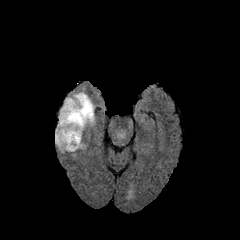
FLAIR MR.
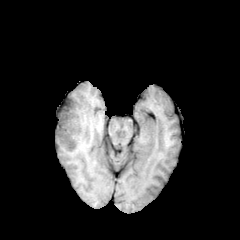
T1-weighted MR of the same slice.
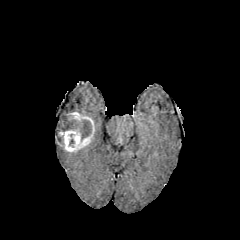
Post-contrast T1-weighted magnetic resonance of the same slice.
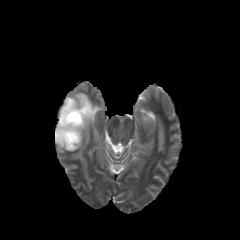
T2-weighted MRI of the same slice.
Image size 240x240; Head
The enhancing tumor appears at [x1=55, y1=116, x2=94, y2=151]. The non-enhancing tumor core is located at [x1=55, y1=98, x2=91, y2=139]. The edema is bounded by [x1=58, y1=91, x2=96, y2=126].